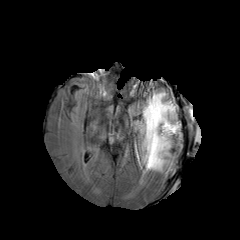
FLAIR MR.
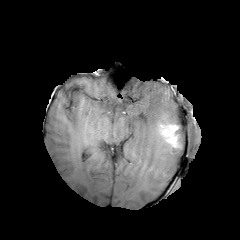
T1-weighted MRI.
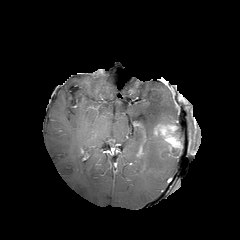
Same slice, post-contrast T1-weighted MRI.
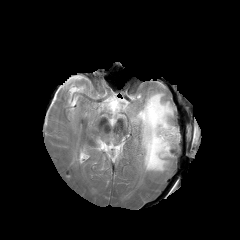
T2-weighted MR image of the same slice.
Edema: <box>131,90,181,173</box>.
Enhancing tumor: <box>157,124,176,145</box>.
Non-enhancing tumor core: <box>171,130,179,147</box>.